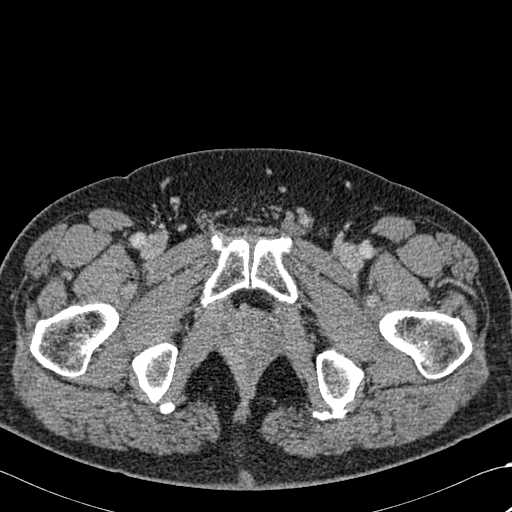 CT scan slice. Bone = 160, 402, 173, 412; 132, 342, 177, 402; 30, 303, 118, 376; 203, 236, 297, 304; 379, 310, 471, 378; 316, 350, 363, 419.